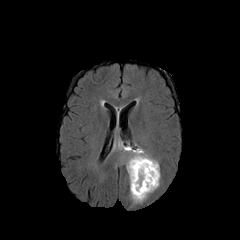
FLAIR MR.
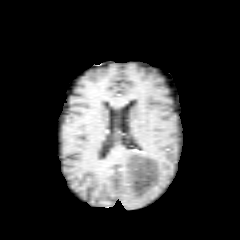
T1-weighted MR.
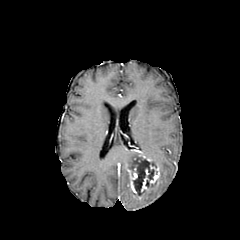
Same slice, post-contrast T1-weighted MRI.
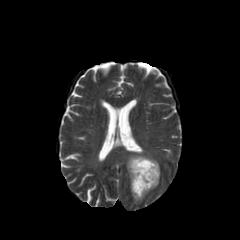
Same slice, T2-weighted MRI.
2 enhancing tumor regions are bounded by (left=131, top=165, right=137, bottom=194), (left=141, top=165, right=159, bottom=191). The non-enhancing tumor core is located at (left=128, top=157, right=155, bottom=195). The edema is located at (left=112, top=138, right=160, bottom=203).